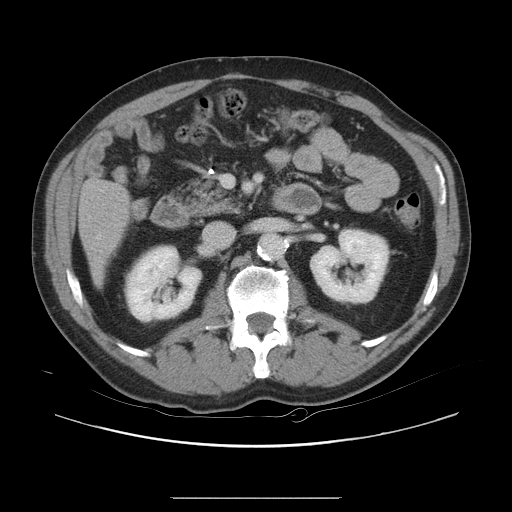
CT scan slice. Liver.
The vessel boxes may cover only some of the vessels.
Findings:
* hepatic vessel: box(97, 234, 100, 239)